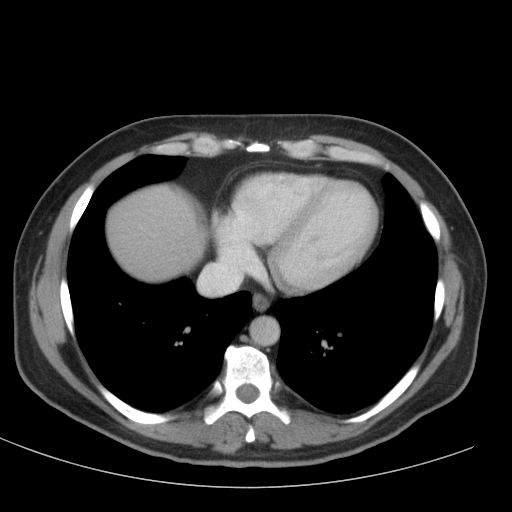

Liver; 512x512 px; CT slice
{"liver": ["(109, 186, 204, 276)"]}